FLAIR MRI.
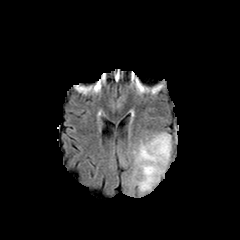
T1-weighted MRI.
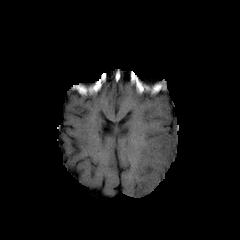
Post-contrast T1-weighted MR image.
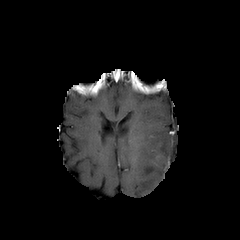
T2-weighted MR.
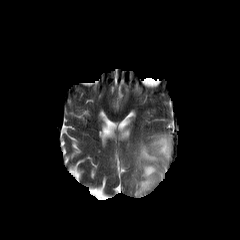
Image size 240x240.
Segmented structures:
• edema: (x1=131, y1=132, x2=172, y2=195)